Computed tomography. Field of view 400x400 mm. Slice 54/102.
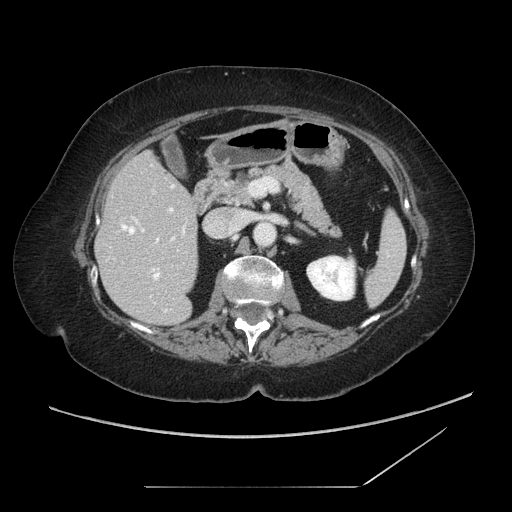

Annotated regions:
• pancreas: 213 154 341 239
• pancreatic tumor: 236 171 248 187